CT image. Slice 51 of 99.

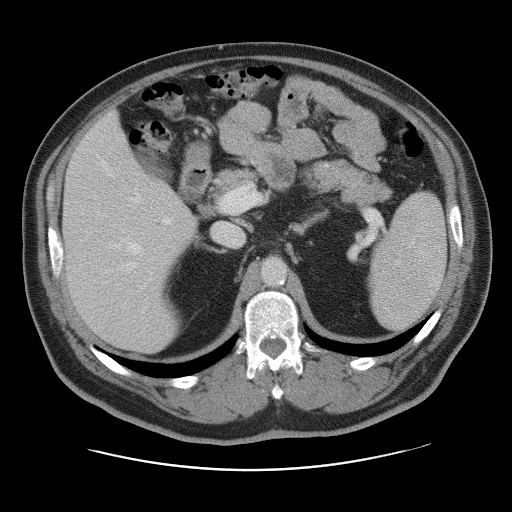 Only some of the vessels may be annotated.
8 hepatic vessel regions appear at bbox=[129, 192, 143, 202]; bbox=[124, 262, 135, 267]; bbox=[102, 160, 110, 174]; bbox=[123, 239, 141, 253]; bbox=[220, 184, 260, 212]; bbox=[161, 217, 172, 224]; bbox=[135, 188, 136, 190]; bbox=[217, 224, 238, 243].